Computed tomography, Field of view 400x400 mm, 512x512 px, Abdomen

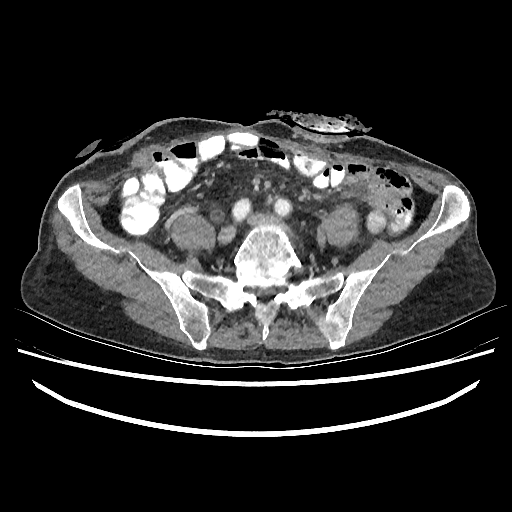
Kidney at x1=368 y1=211 x2=385 y2=231.